FLAIR magnetic resonance.
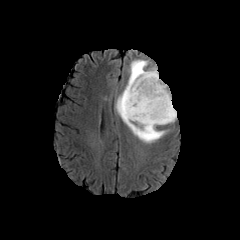
T1-weighted magnetic resonance.
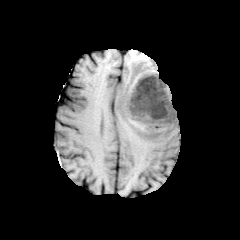
Post-contrast T1-weighted magnetic resonance.
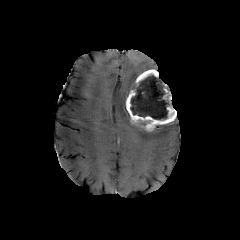
T2-weighted MR image.
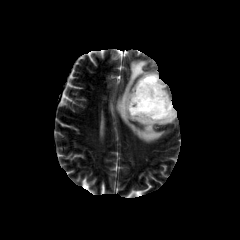
240x240; Head
<segmentation>
  <enhancing_tumor><box>124,69,176,131</box></enhancing_tumor>
  <non-enhancing_tumor_core><box>130,74,168,119</box></non-enhancing_tumor_core>
  <edema><box>114,59,169,143</box></edema>
</segmentation>